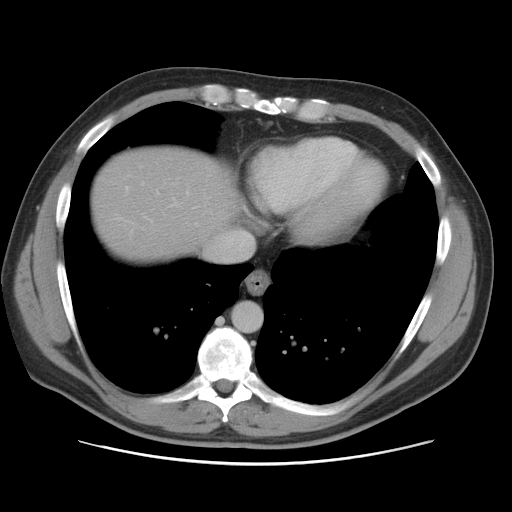

CT image, Liver

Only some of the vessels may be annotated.
The hepatic vessel is bounded by [x1=213, y1=231, x2=252, y2=259].